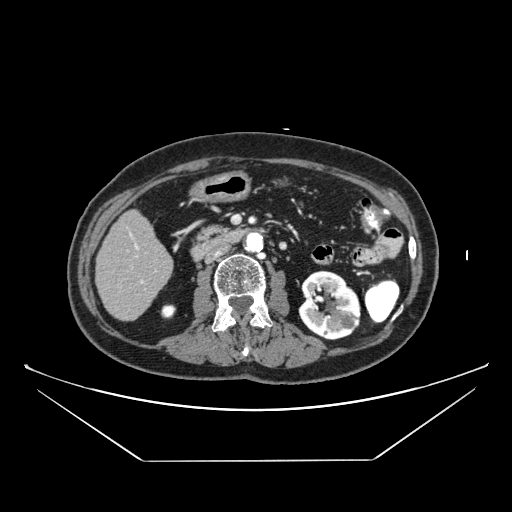
512x512 px, CT scan slice
The pancreas is located at 193:225:226:240.